Head | Slice 61/155
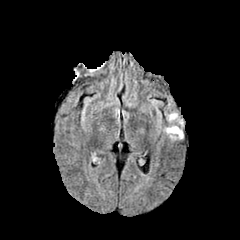
FLAIR MRI.
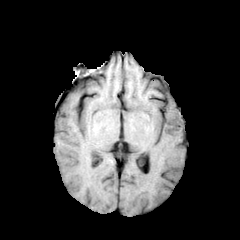
Same slice, T1-weighted MR.
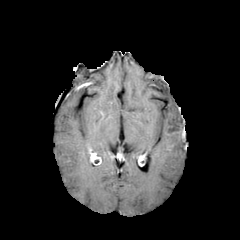
Post-contrast T1-weighted MRI of the same slice.
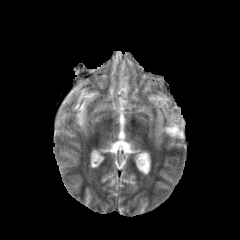
T2-weighted magnetic resonance.
edema: rect(163, 108, 184, 141)